FLAIR magnetic resonance.
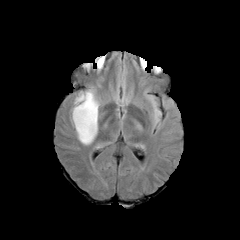
T1-weighted MR.
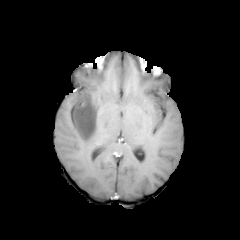
Post-contrast T1-weighted MR.
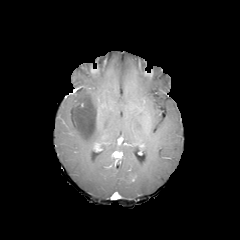
T2-weighted MRI.
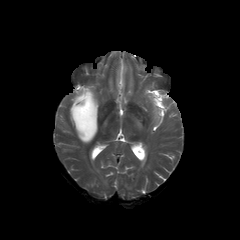
{"non-enhancing_tumor_core": ["bbox=[71, 91, 95, 139]"], "edema": ["bbox=[147, 95, 161, 124]", "bbox=[69, 84, 100, 145]"]}